Medial temporal lobe. MR. Field of view 35x48 mm. 35x48. 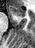
Anterior hippocampus — x1=8, y1=5, x2=26, y2=17.